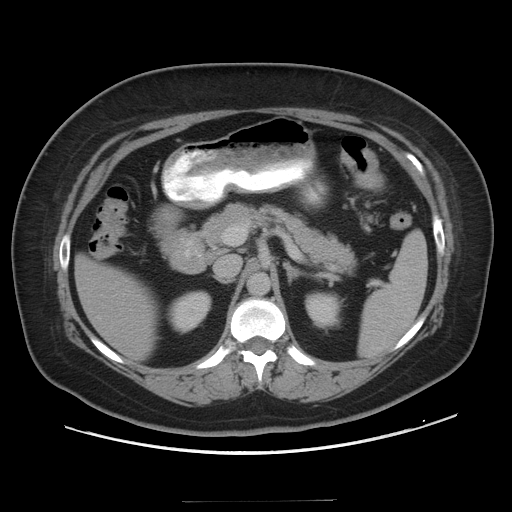 512x512, CT

colon_tumor:
  - box=[355, 148, 383, 187]
  - box=[341, 151, 354, 166]